Slice 547/871. Field of view 380x380 mm. Computed tomography.

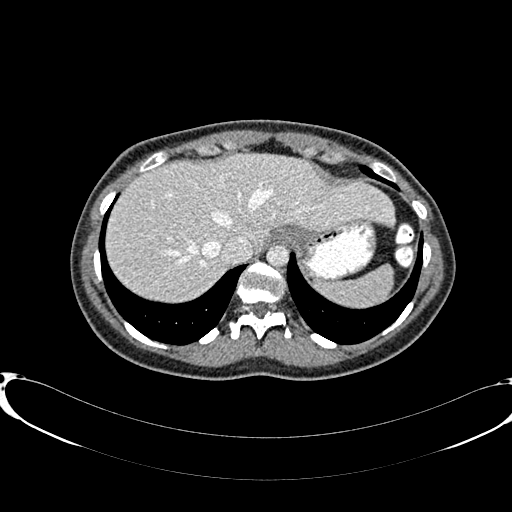 The liver is bounded by 107:154:394:301.